Image width 404 mm. Slice 164/908. Lower abdomen. CT image.

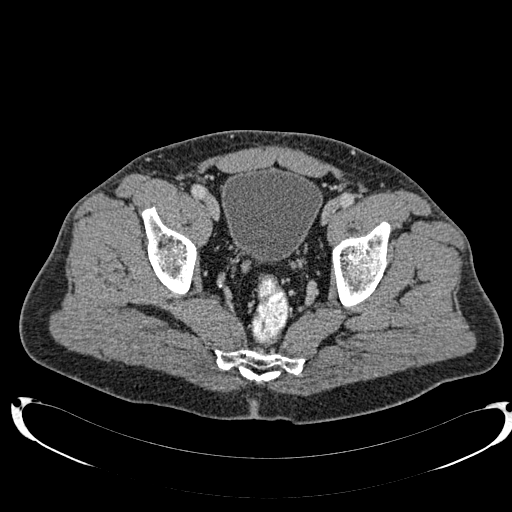
Urinary bladder: left=222, top=166, right=322, bottom=262.